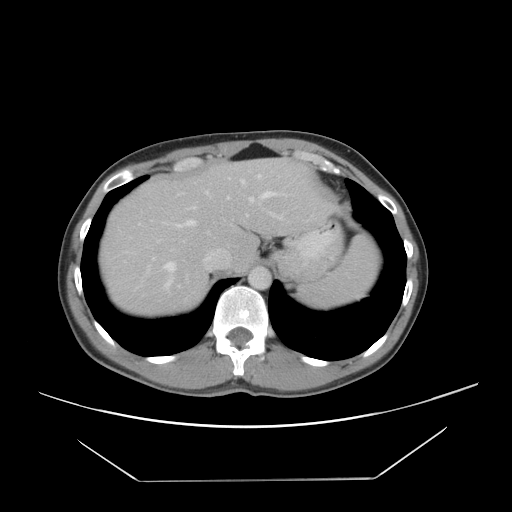 CT, Liver
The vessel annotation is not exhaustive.
{
  "hepatic_vessel": [
    "x1=250 y1=197 x2=253 y2=201",
    "x1=227 y1=196 x2=228 y2=198",
    "x1=175 y1=219 x2=195 y2=227",
    "x1=205 y1=191 x2=208 y2=194",
    "x1=164 y1=277 x2=172 y2=289",
    "x1=257 y1=174 x2=260 y2=177",
    "x1=138 y1=223 x2=140 y2=224",
    "x1=261 y1=191 x2=285 y2=198",
    "x1=188 y1=205 x2=195 y2=209",
    "x1=163 y1=262 x2=175 y2=271",
    "x1=241 y1=179 x2=244 y2=183"
  ]
}